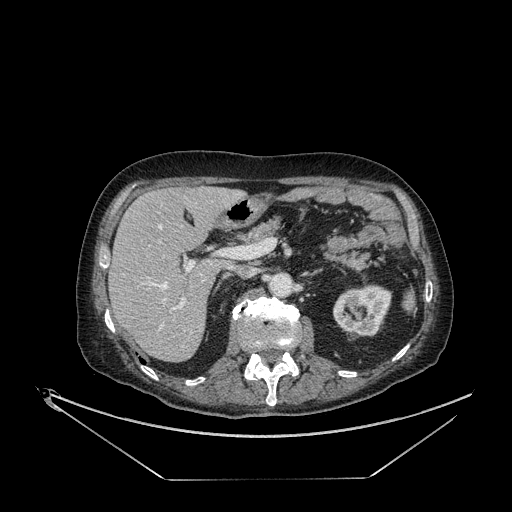
CT

- liver: (left=108, top=186, right=244, bottom=361)
- kidney: (left=333, top=285, right=390, bottom=335)